Slice 131/155
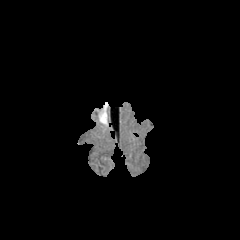
FLAIR MRI.
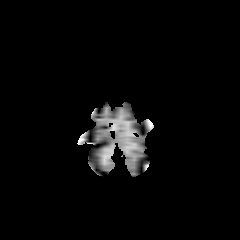
T1-weighted magnetic resonance.
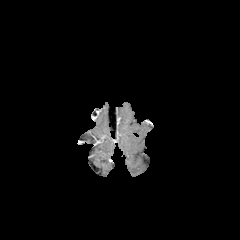
Post-contrast T1-weighted MR image.
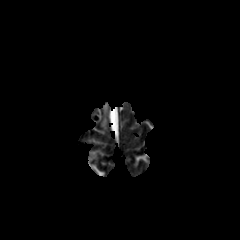
T2-weighted MR image of the same slice.
edema: (x1=98, y1=102, x2=107, y2=125)